CT image, Abdomen, Field of view 338 mm wide, 1.20 mm slice spacing 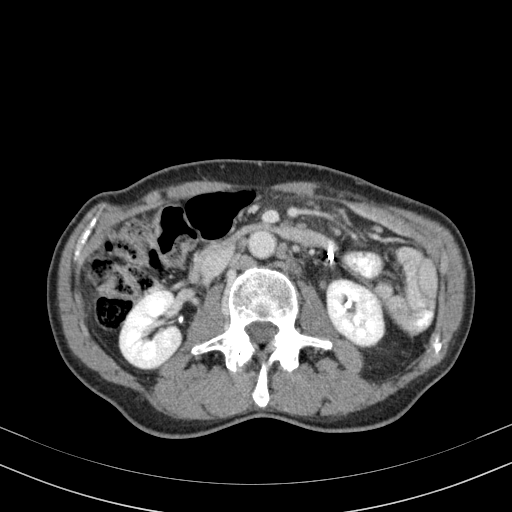

2 kidney regions are bounded by [x1=327, y1=281, x2=382, y2=344], [x1=120, y1=291, x2=180, y2=367].